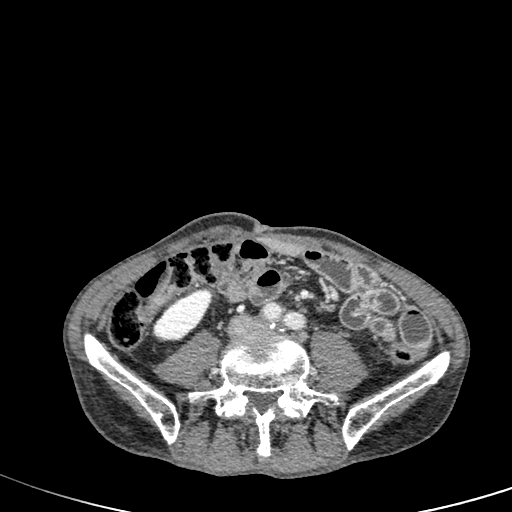

CT. Abdomen. The kidney is bounded by box(154, 290, 210, 339).